512x512 px. Computed tomography. Field of view 380x380 mm.

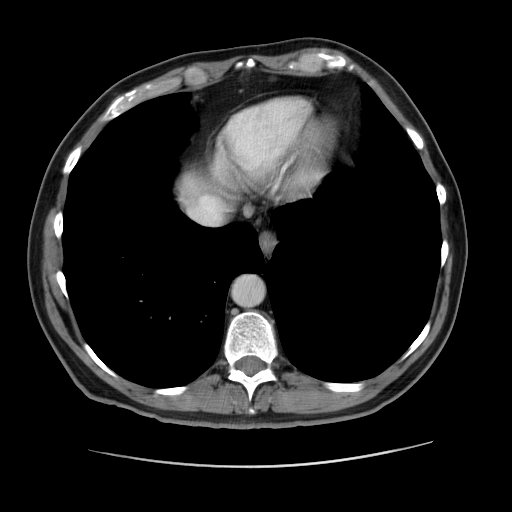
liver:
  - left=177, top=166, right=217, bottom=203